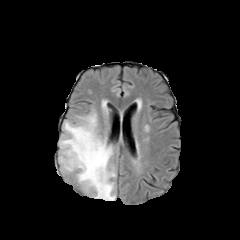
FLAIR MRI.
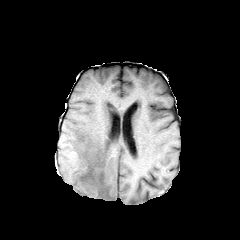
T1-weighted MR.
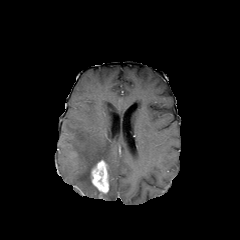
Post-contrast T1-weighted MRI.
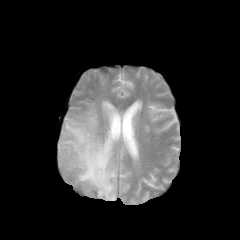
T2-weighted magnetic resonance of the same slice.
Head.
edema:
  - (x1=59, y1=109, x2=116, y2=200)
enhancing_tumor:
  - (x1=91, y1=160, x2=109, y2=194)